Field of view 240x240 mm; Brain; Image size 240x240
FLAIR MR.
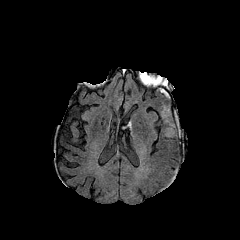
T1-weighted MR.
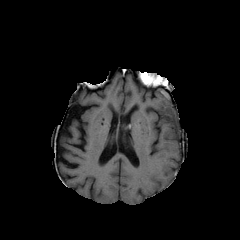
Post-contrast T1-weighted MR.
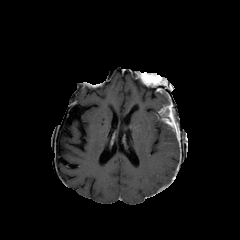
T2-weighted MRI.
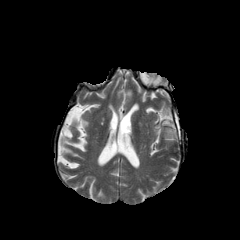
<segmentation>
  <enhancing_tumor><box>160,107,179,137</box></enhancing_tumor>
  <non-enhancing_tumor_core><box>142,74,162,92</box></non-enhancing_tumor_core>
  <edema><box>164,126,175,140</box></edema>
</segmentation>